CT slice; Slice index 82 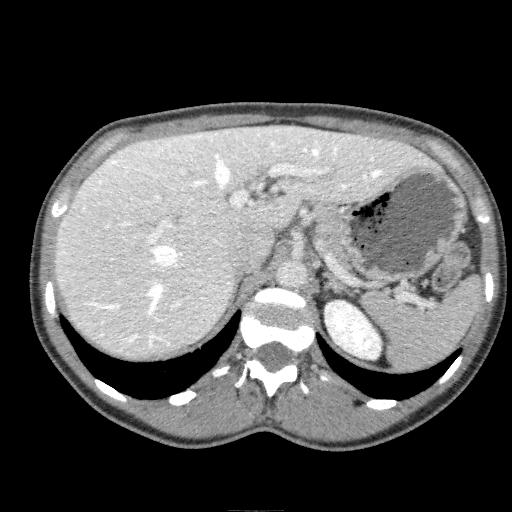 {"liver": ["54,124,434,357"], "kidney": ["325,301,380,358"]}